37x56 px, Slice index 29, Medial temporal lobe, MRI 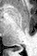

The posterior hippocampus appears at [17,48,20,49].